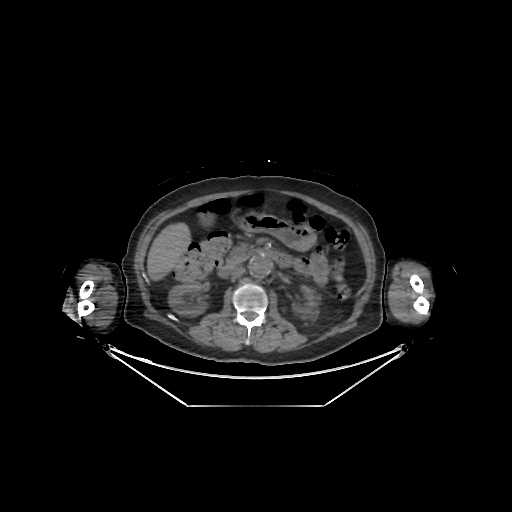

CT scan slice; Image size 512x512

2 kidney regions are bounded by 291 285 320 318, 169 281 210 317. 3 bone regions are located at 78 280 94 317, 233 284 267 335, 410 274 429 314. The liver is at 148 223 189 278.